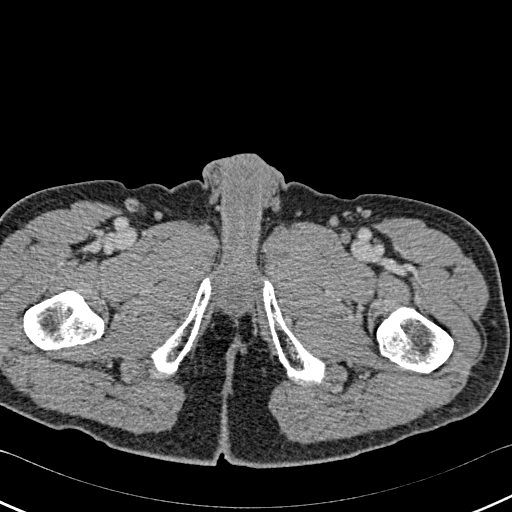
CT

Bone: x1=152, y1=278, x2=211, y2=374; x1=263, y1=280, x2=324, y2=383; x1=377, y1=307, x2=453, y2=372; x1=24, y1=291, x2=103, y2=349.